Field of view 240 mm wide, 1.00 mm slice spacing; Image size 240x240
FLAIR magnetic resonance.
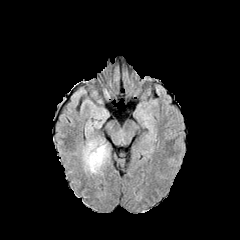
T1-weighted MR.
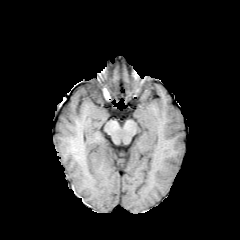
Post-contrast T1-weighted magnetic resonance.
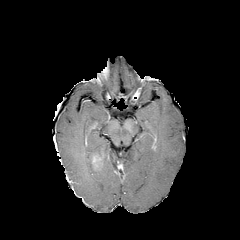
T2-weighted MR image.
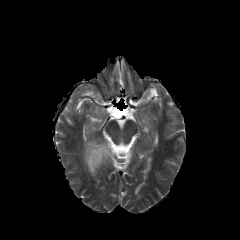
The edema appears at {"x1": 81, "y1": 139, "x2": 110, "y2": 174}. The enhancing tumor is located at {"x1": 91, "y1": 152, "x2": 104, "y2": 170}.